FLAIR MR.
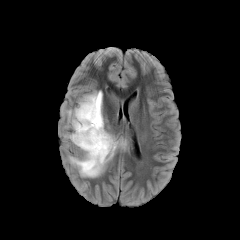
T1-weighted MR image.
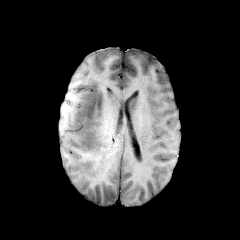
Post-contrast T1-weighted MR.
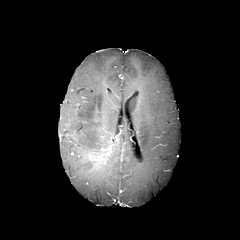
T2-weighted MR.
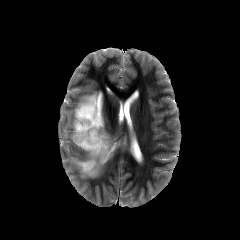
Head
Non-enhancing tumor core: (left=86, top=106, right=93, bottom=117), (left=101, top=147, right=109, bottom=157).
Edema: (left=69, top=91, right=122, bottom=177).